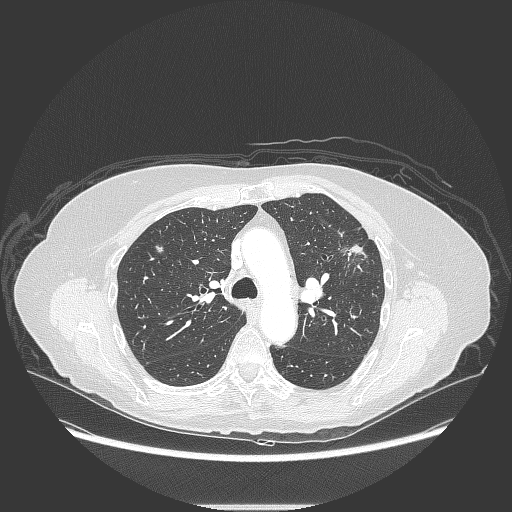

CT scan slice
The lung tumor is located at x1=339 y1=244 x2=368 y2=264.